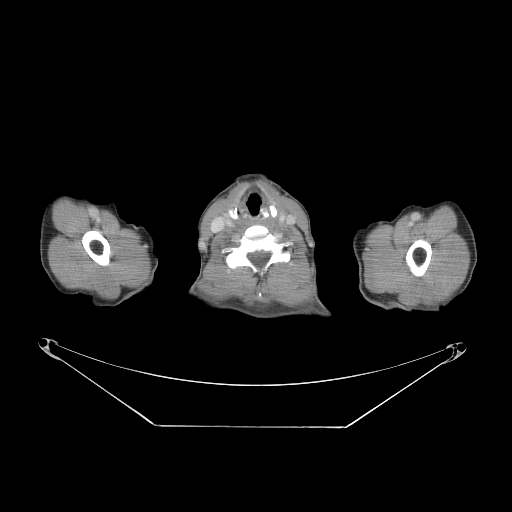

CT slice.
3 bone regions appear at box(82, 231, 110, 265); box(226, 225, 289, 277); box(406, 239, 431, 276).